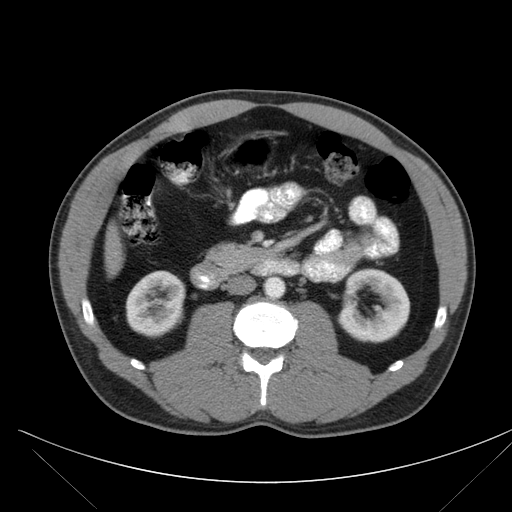
CT image

{
  "pancreas": [
    "box=[206, 243, 247, 266]"
  ]
}